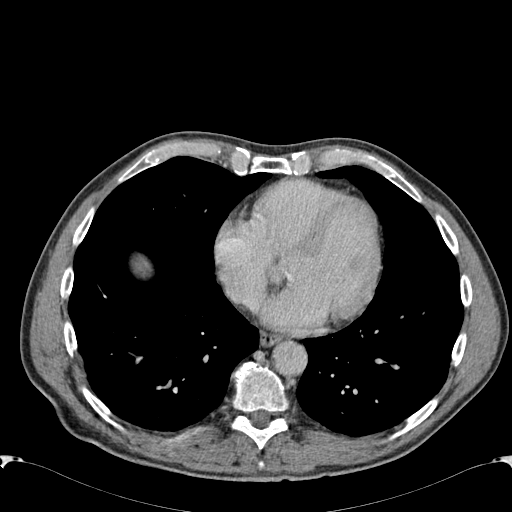

Computed tomography | 512x512 px
Liver: (134,258,150,278).